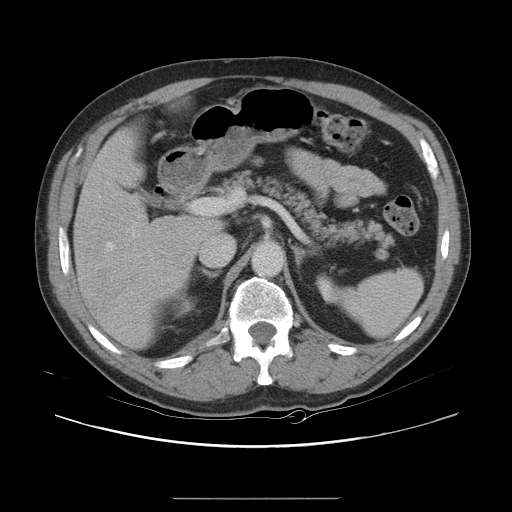
CT image; Liver

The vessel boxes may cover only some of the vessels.
Hepatic vessel = (x1=105, y1=182, x2=110, y2=186), (x1=202, y1=238, x2=205, y2=239), (x1=106, y1=242, x2=114, y2=248).